Slice index 100 | Field of view 240 mm wide, 1.00 mm slice spacing | Head
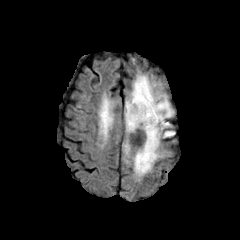
FLAIR magnetic resonance.
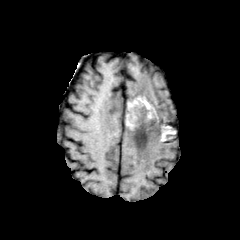
T1-weighted magnetic resonance of the same slice.
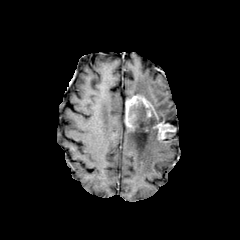
Post-contrast T1-weighted MRI.
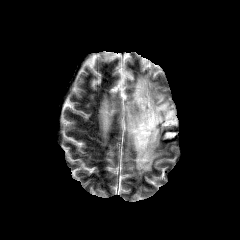
Same slice, T2-weighted MRI.
Findings:
- enhancing tumor: x1=126 y1=95 x2=151 y2=129, x1=153 y1=121 x2=170 y2=138
- non-enhancing tumor core: x1=130 y1=102 x2=161 y2=148
- edema: x1=99 y1=98 x2=112 y2=133, x1=134 y1=106 x2=143 y2=123, x1=128 y1=73 x2=174 y2=124, x1=129 y1=128 x2=145 y2=139, x1=125 y1=130 x2=163 y2=179